CT slice; Slice 24 of 75

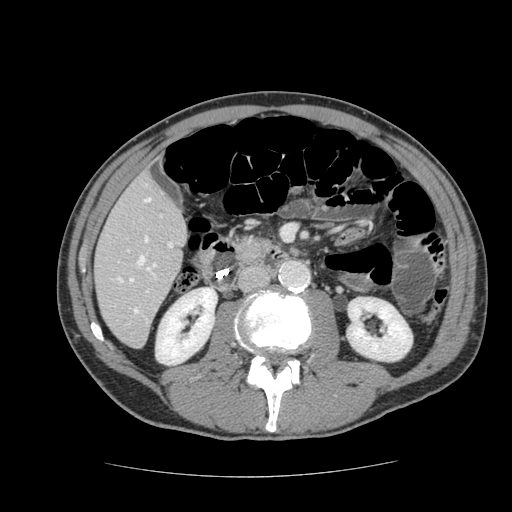 Findings:
* pancreas: box=[233, 232, 276, 265]